Field of view 369x369 mm, CT slice, Abdomen, Image size 512x512 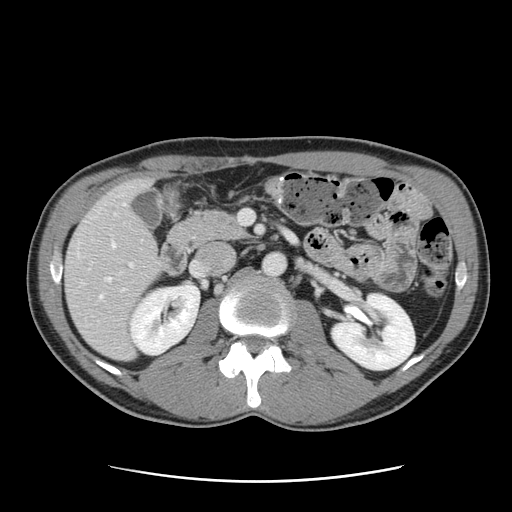

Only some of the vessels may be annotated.
Hepatic vessel — 76 252 78 256, 98 294 102 300, 122 289 124 290, 105 277 110 280, 123 203 125 205, 112 243 114 246, 129 263 132 265.